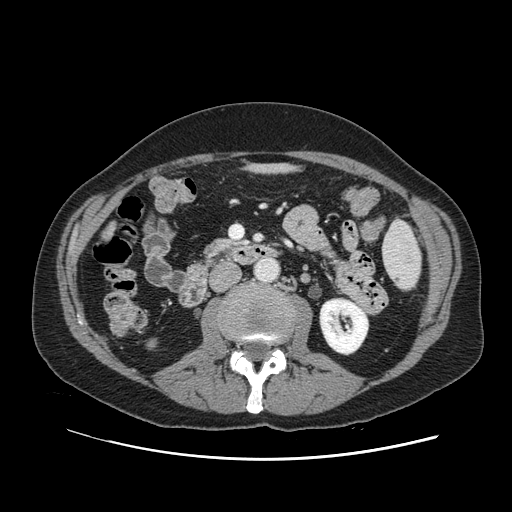 CT

The pancreas appears at 205,240,230,255.